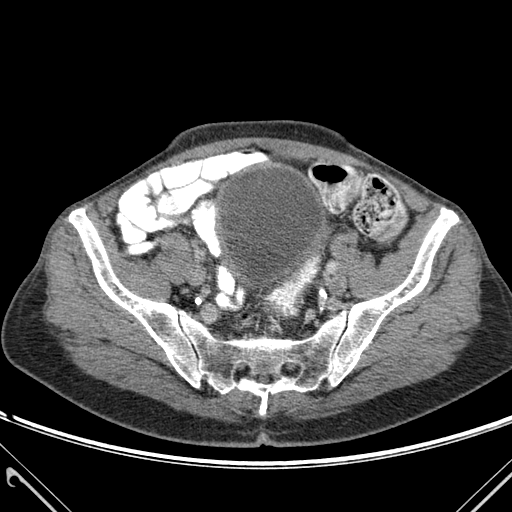
CT

{
  "bone": [
    {"x1": 69, "y1": 208, "x2": 458, "y2": 414}
  ]
}